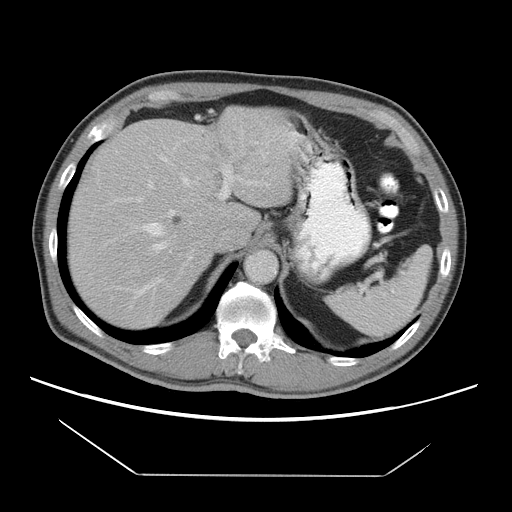 CT scan slice, 512x512 px, Abdomen
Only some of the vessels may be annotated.
<segmentation partial="true">
  <hepatic_vessel shown="15" total="24"><box>196,210,204,215</box>, <box>168,210,174,216</box>, <box>182,177,189,186</box>, <box>214,184,228,198</box>, <box>175,142,179,147</box>, <box>153,242,167,251</box>, <box>228,175,268,186</box>, <box>127,278,161,298</box>, <box>148,175,153,188</box>, <box>143,223,162,235</box>, <box>270,128,283,140</box>, <box>288,132,298,148</box>, <box>197,194,209,196</box>, <box>159,155,167,161</box>, <box>262,154,266,161</box></hepatic_vessel>
  <liver_tumor><box>212,142,221,151</box></liver_tumor>
</segmentation>